Abdomen; CT scan slice
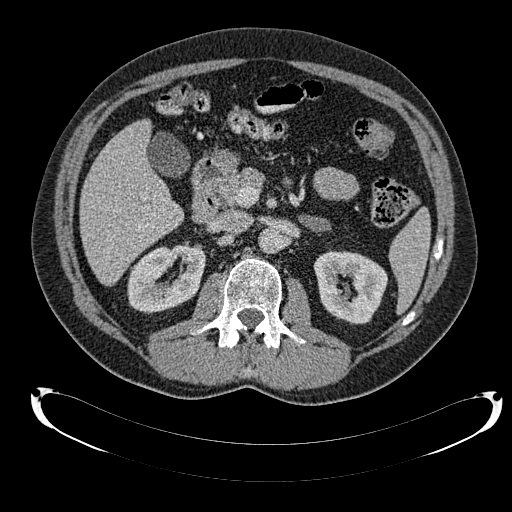

liver: x1=80 y1=120 x2=183 y2=284 | kidney: x1=314 y1=252 x2=387 y2=323, x1=128 y1=245 x2=205 y2=312